FLAIR MRI.
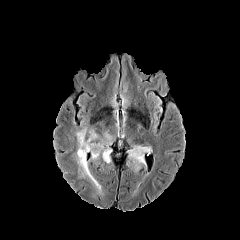
T1-weighted MR image.
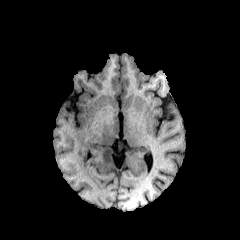
Post-contrast T1-weighted magnetic resonance.
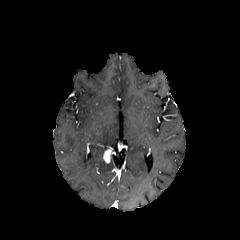
T2-weighted MR.
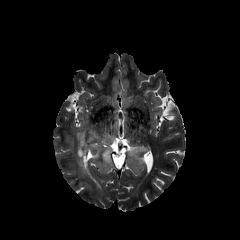
Head; Image size 240x240
2 edema regions are bounded by rect(128, 144, 150, 166); rect(76, 127, 101, 191). The enhancing tumor is located at rect(103, 148, 111, 163).